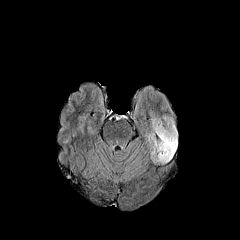
FLAIR MRI.
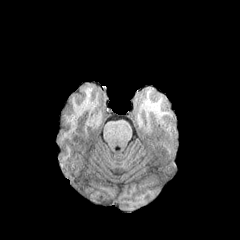
T1-weighted MR.
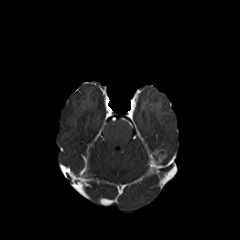
Post-contrast T1-weighted MRI of the same slice.
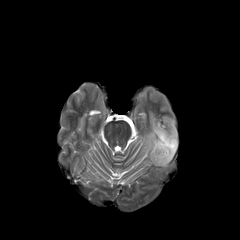
T2-weighted MR.
Head.
Enhancing tumor: bounding box box(151, 148, 168, 162).
Edema: bounding box box(144, 118, 177, 165).